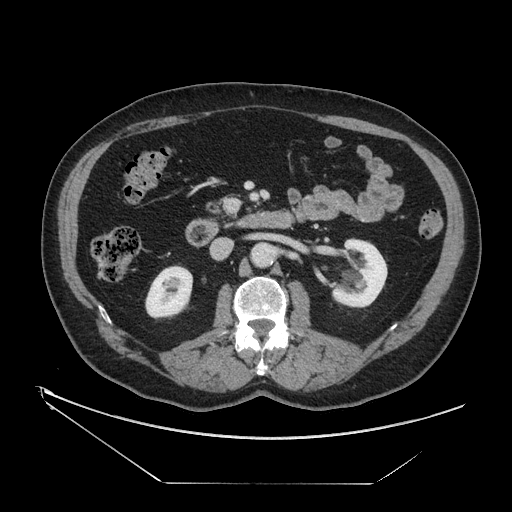
Abdomen. Computed tomography.

The pancreatic tumor is at 223:197:241:215. The pancreas is at 206:196:233:218.